Image size 240x240, Slice 53 of 155
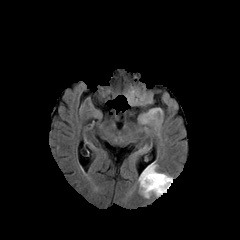
FLAIR MR.
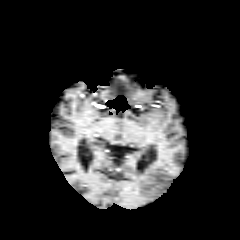
Same slice, T1-weighted MRI.
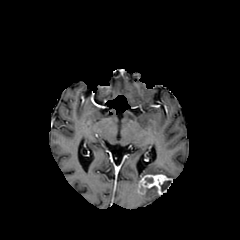
Same slice, post-contrast T1-weighted MR image.
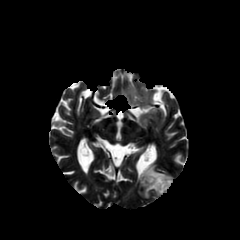
Same slice, T2-weighted MR.
Findings:
• non-enhancing tumor core: [139,186,156,192], [161,181,172,191]
• edema: [141,189,160,199], [137,160,173,183]
• enhancing tumor: [138,174,172,194]